FLAIR MR.
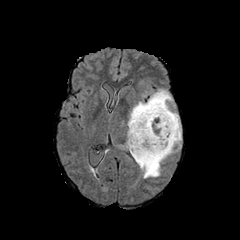
T1-weighted magnetic resonance.
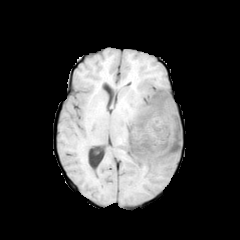
Post-contrast T1-weighted MR image.
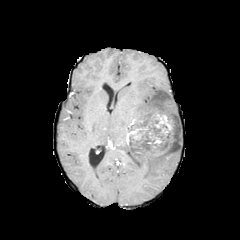
T2-weighted magnetic resonance.
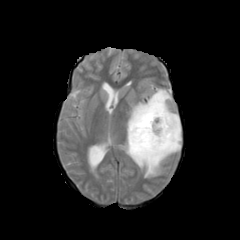
<segmentation>
  <edema>122,88,181,177</edema>
  <enhancing_tumor>148,131,162,149; 154,112,172,137; 127,126,149,143</enhancing_tumor>
  <non-enhancing_tumor_core>127,102,179,159</non-enhancing_tumor_core>
</segmentation>